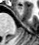
MR image. 39x45. Annotated regions:
• anterior hippocampus: box=[18, 6, 21, 8]